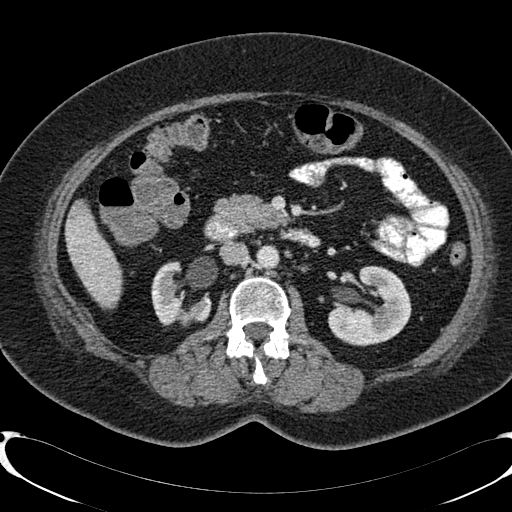 CT scan slice.
Hepatic lesion — box(68, 201, 88, 220).
Liver — box(66, 215, 121, 306).
Kidney — box(329, 266, 409, 344); box(151, 262, 210, 324).